Head
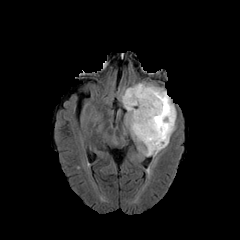
FLAIR magnetic resonance.
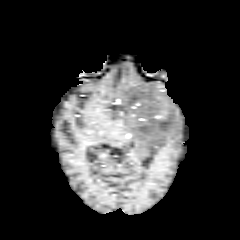
T1-weighted MRI.
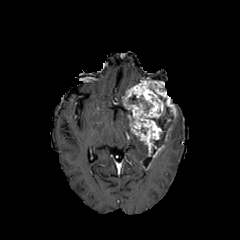
Post-contrast T1-weighted MRI.
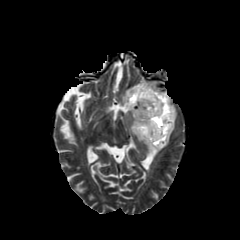
T2-weighted magnetic resonance.
<segmentation>
  <non-enhancing_tumor_core>bbox=[128, 95, 152, 109]; bbox=[150, 95, 173, 147]</non-enhancing_tumor_core>
  <edema>bbox=[119, 82, 141, 102]; bbox=[151, 118, 176, 161]; bbox=[123, 110, 148, 157]</edema>
  <enhancing_tumor>bbox=[122, 81, 176, 155]; bbox=[165, 125, 172, 142]</enhancing_tumor>
</segmentation>